Liver; CT scan slice 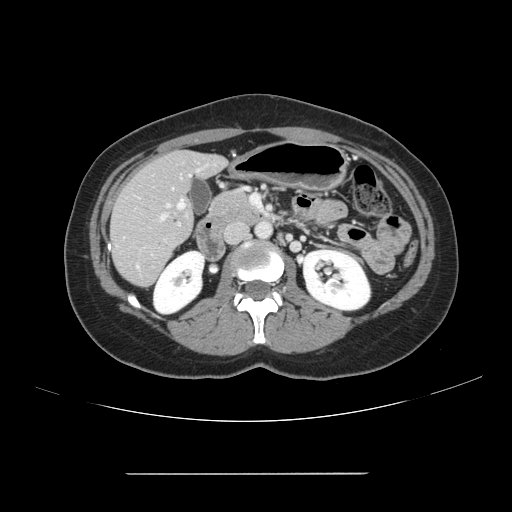

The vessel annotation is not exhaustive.
Hepatic vessel — box(161, 214, 167, 219); box(178, 199, 184, 208); box(136, 265, 138, 268); box(167, 204, 169, 206).